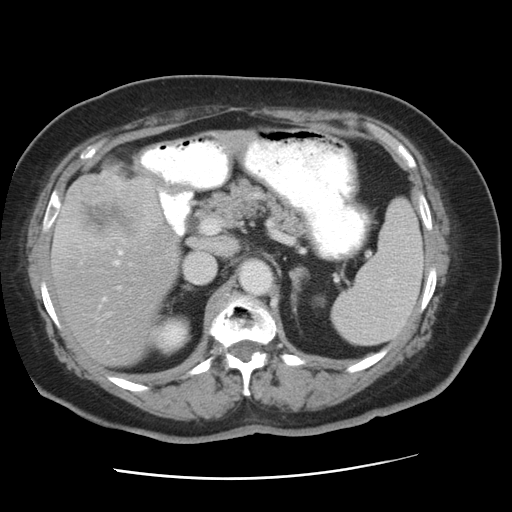

Image size 512x512. Abdomen. CT image.

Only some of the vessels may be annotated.
Annotated regions:
- liver tumor: bbox(72, 183, 146, 241)
- hepatic vessel: bbox(160, 202, 161, 204); bbox(102, 297, 105, 299); bbox(248, 143, 251, 146); bbox(167, 219, 171, 223); bbox(203, 222, 217, 232); bbox(114, 260, 118, 263); bbox(118, 250, 121, 253)